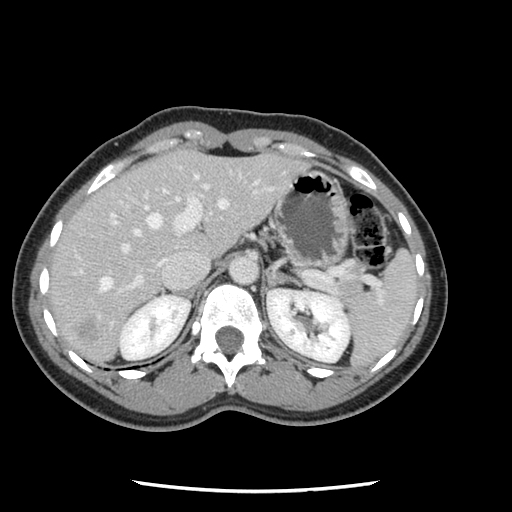

CT image; Abdomen
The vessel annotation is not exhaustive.
<segmentation>
  <hepatic_vessel>box(133, 229, 139, 234); box(163, 189, 164, 191); box(131, 275, 141, 285); box(174, 197, 200, 233); box(175, 197, 179, 200); box(194, 174, 197, 178); box(252, 187, 257, 192); box(108, 214, 114, 222); box(203, 184, 207, 187); box(146, 212, 161, 227); box(268, 188, 271, 189); box(121, 244, 128, 251); box(143, 203, 147, 208); box(218, 199, 226, 207); box(100, 276, 111, 289)</hepatic_vessel>
  <liver_tumor>box(79, 319, 100, 344)</liver_tumor>
</segmentation>